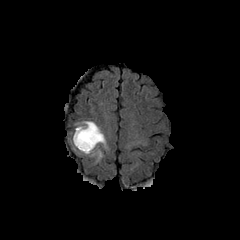
FLAIR MR image.
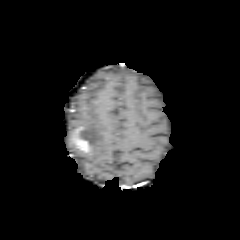
T1-weighted MRI.
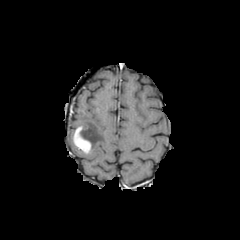
Post-contrast T1-weighted MR.
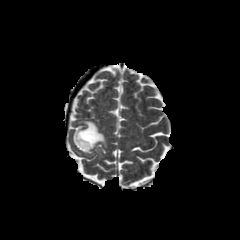
Same slice, T2-weighted MR image.
Head
The edema lies within region(79, 121, 106, 153). The enhancing tumor is at region(73, 126, 91, 153). The non-enhancing tumor core is bounded by region(80, 129, 95, 145).